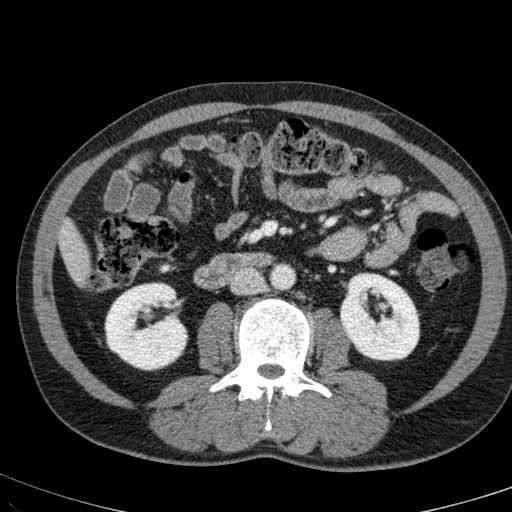 CT scan slice

<segmentation>
  <liver>58, 221, 87, 278</liver>
  <kidney>106, 284, 186, 368; 341, 274, 418, 359</kidney>
</segmentation>